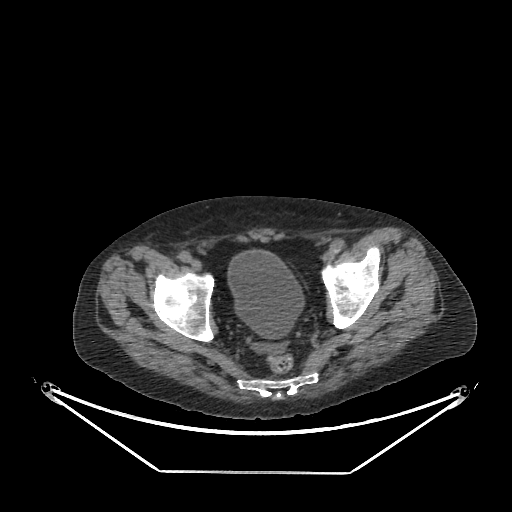 CT scan slice.

The urinary bladder appears at (x1=227, y1=249, x2=304, y2=339).